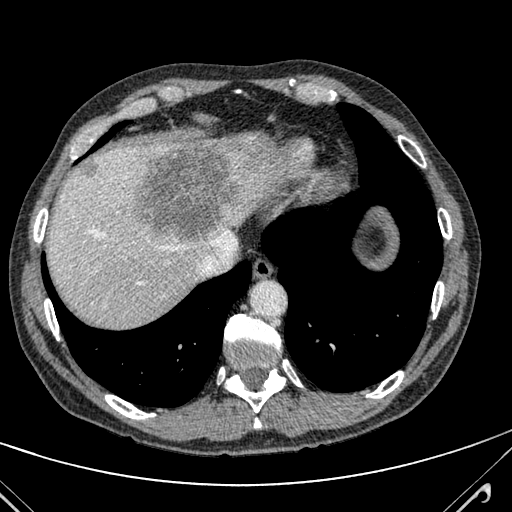
Image size 512x512, Computed tomography
Liver: [x1=217, y1=134, x2=280, y2=227], [x1=47, y1=143, x2=208, y2=325].
Liver lesion: [x1=78, y1=161, x2=95, y2=177], [x1=134, y1=141, x2=242, y2=241].